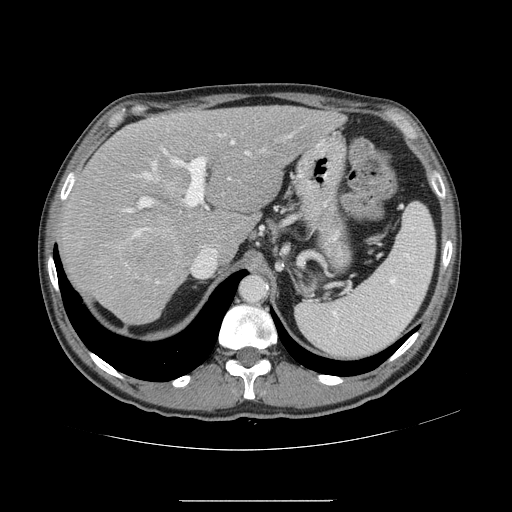
CT
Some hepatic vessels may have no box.
Liver tumor: region(126, 236, 176, 276).
Top 15 of 16 hepatic vessel regions: region(203, 247, 205, 248); region(228, 178, 230, 179); region(180, 158, 205, 205); region(288, 135, 291, 137); region(132, 227, 150, 236); region(218, 134, 225, 136); region(137, 172, 158, 180); region(162, 148, 166, 152); region(139, 197, 151, 206); region(246, 151, 249, 155); region(118, 246, 122, 248); region(231, 140, 233, 143); region(151, 161, 156, 169); region(126, 210, 131, 211); region(262, 150, 264, 151).